FLAIR MR.
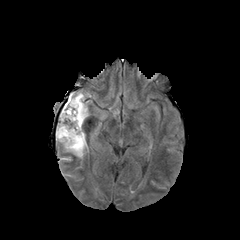
T1-weighted MRI.
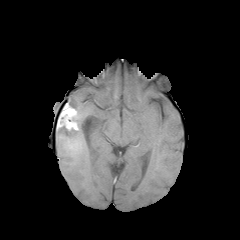
Post-contrast T1-weighted magnetic resonance.
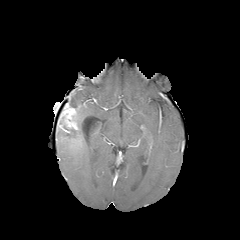
T2-weighted MR image.
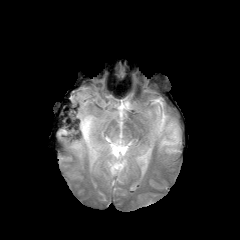
Brain
edema: bbox(56, 90, 95, 159) | non-enhancing tumor core: bbox(71, 113, 80, 127); bbox(82, 122, 87, 141); bbox(58, 102, 72, 128) | enhancing tumor: bbox(62, 108, 77, 129)